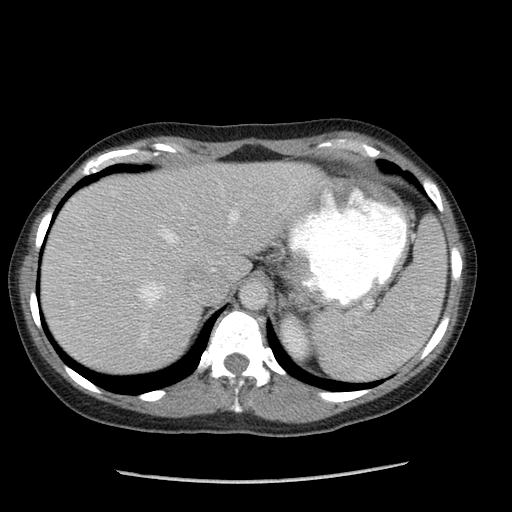 Computed tomography. The spleen is located at <bbox>314, 218, 446, 381</bbox>.